MR

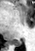
Posterior hippocampus: bounding box 13 41 21 46.